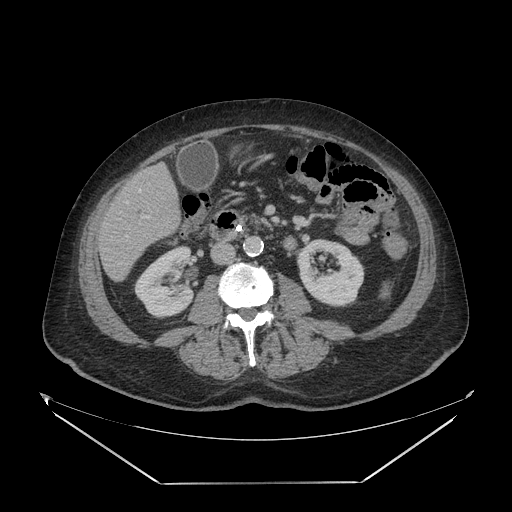
Computed tomography. 512x512 px.

{
  "pancreas": [
    "[240,210,272,228]"
  ]
}